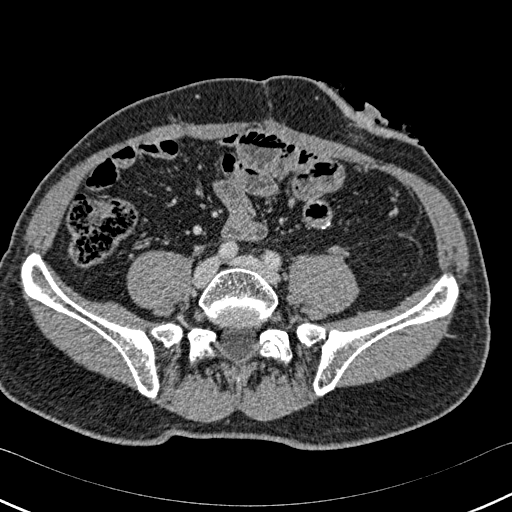 CT image; Image size 512x512
bone:
  - <bbox>297, 275, 457, 395</bbox>
  - <bbox>188, 328, 215, 361</bbox>
  - <bbox>199, 268, 277, 324</bbox>
  - <bbox>260, 329, 291, 362</bbox>
  - <bbox>148, 323, 182, 347</bbox>
  - <bbox>22, 253, 158, 397</bbox>